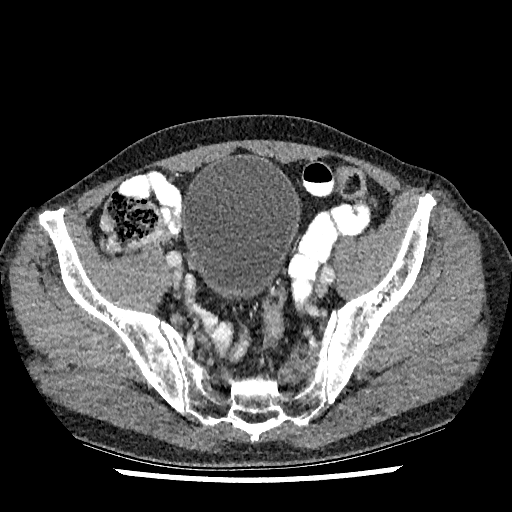

CT. Image size 512x512. Lower abdomen.

{"urinary_bladder": [{"x1": 182, "y1": 157, "x2": 297, "y2": 300}]}